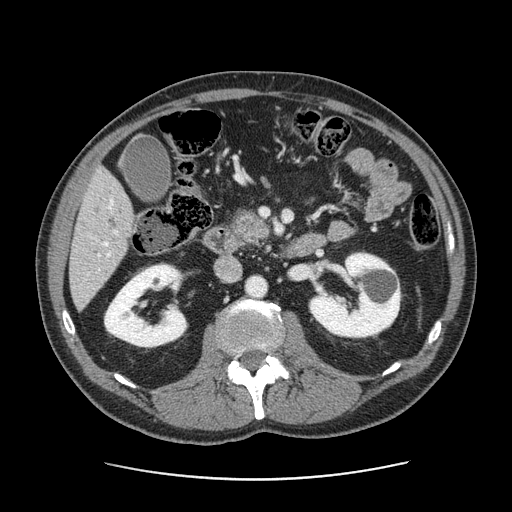
CT image
- pancreatic tumor: (left=236, top=211, right=263, bottom=235)
- pancreas: (left=232, top=211, right=268, bottom=245)